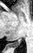 Medial temporal lobe. MRI slice.
The posterior hippocampus lies within left=9, top=38, right=22, bottom=47.